Slice index 393; CT slice 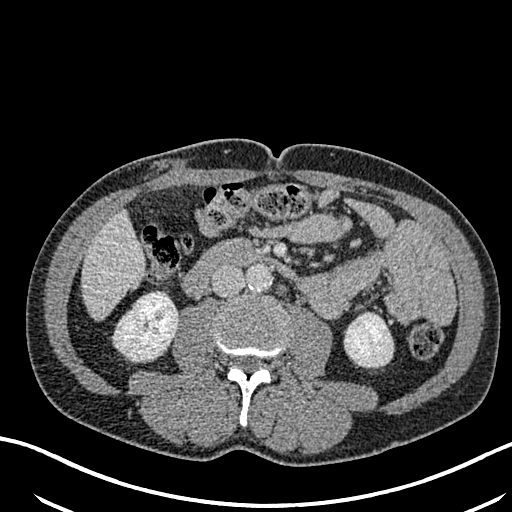 <segmentation>
  <liver>left=82, top=210, right=143, bottom=318</liver>
  <kidney>left=344, top=313, right=392, bottom=366; left=114, top=292, right=177, bottom=360</kidney>
</segmentation>